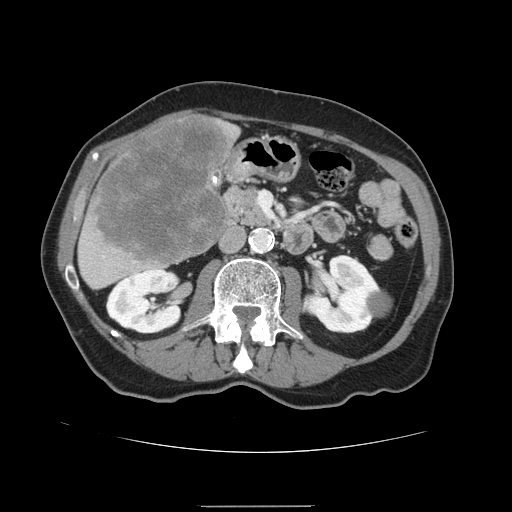

Computed tomography, 512x512 px

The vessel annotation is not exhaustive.
Liver tumor at x1=90 y1=118 x2=230 y2=265.